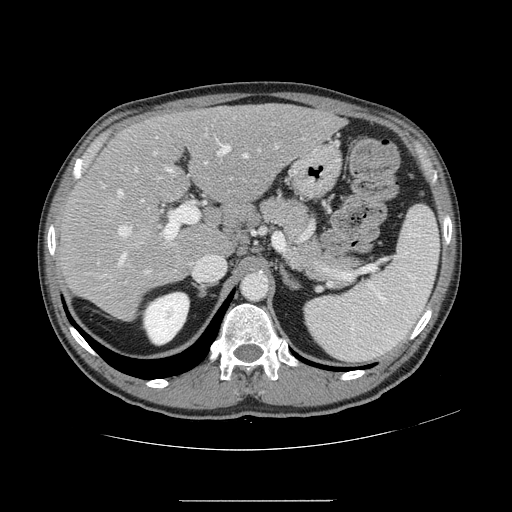

CT scan slice.
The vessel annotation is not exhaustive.
Hepatic vessel — region(135, 167, 136, 171); region(145, 269, 149, 273); region(118, 190, 122, 197); region(119, 254, 125, 265); region(276, 145, 278, 147); region(117, 225, 131, 235); region(103, 185, 105, 187); region(216, 140, 230, 154); region(204, 134, 206, 135); region(165, 205, 197, 238); region(243, 154, 247, 156); region(166, 168, 172, 171); region(100, 275, 110, 277).
Liver tumor — region(130, 249, 154, 265); region(165, 250, 177, 265).